Liver. 512x512. Field of view 472x472 mm. CT slice.

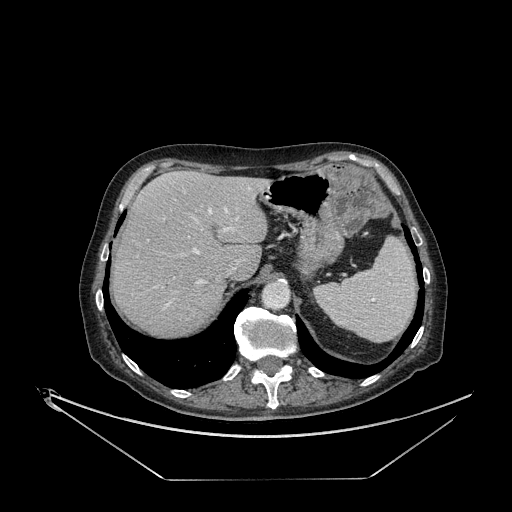
Segmented structures:
- liver: [113, 170, 270, 337]